Head. 240x240 px. Field of view 240x240 mm.
FLAIR MRI.
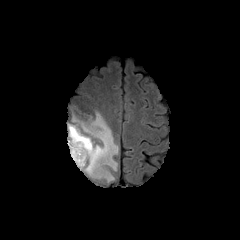
T1-weighted MRI.
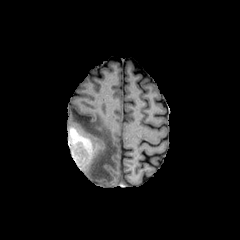
Post-contrast T1-weighted magnetic resonance.
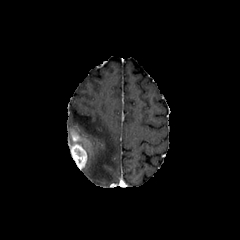
T2-weighted MR image.
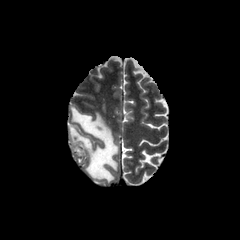
The non-enhancing tumor core lies within bbox(69, 129, 94, 157). The enhancing tumor is at bbox(70, 144, 87, 169). The edema lies within bbox(71, 107, 118, 182).